Head
FLAIR magnetic resonance.
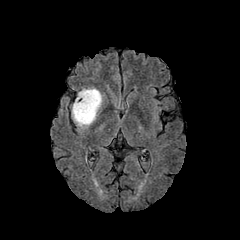
T1-weighted MR image.
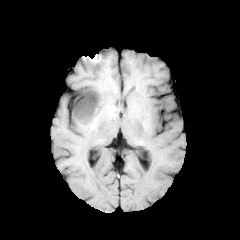
Post-contrast T1-weighted MRI.
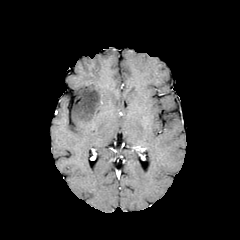
T2-weighted MR.
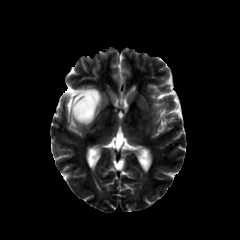
Edema — left=70, top=87, right=102, bottom=126.